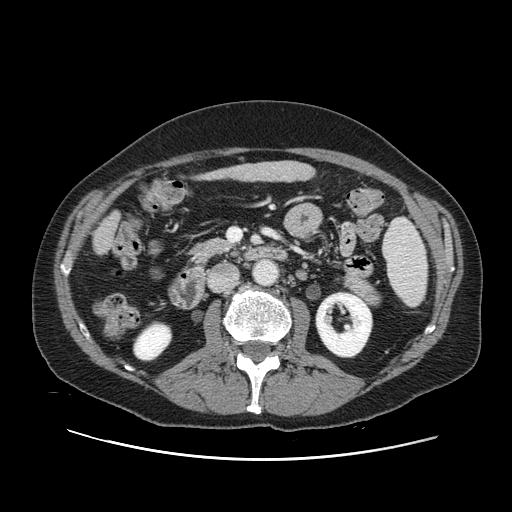

512x512 px | CT slice
The pancreas is at 189,240,228,265.